MR image. Slice index 14. Image size 35x55.

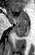
Posterior hippocampus: bounding box rect(13, 23, 28, 37).
Anterior hippocampus: bounding box rect(7, 11, 28, 22).